Head. Field of view 240x240 mm. Slice 91 of 155.
FLAIR MRI.
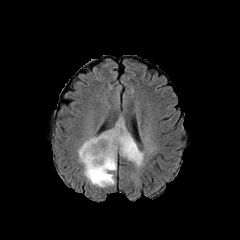
T1-weighted MR image.
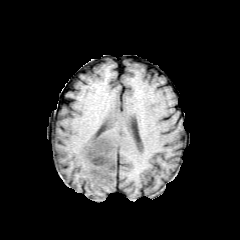
Post-contrast T1-weighted MR.
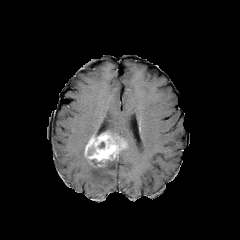
T2-weighted MR.
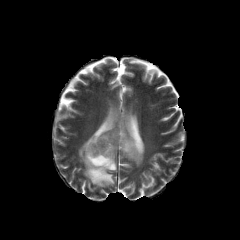
Enhancing tumor — region(84, 133, 127, 166).
Edema — region(104, 114, 144, 166); region(77, 134, 116, 188).